CT image, Slice 607/630

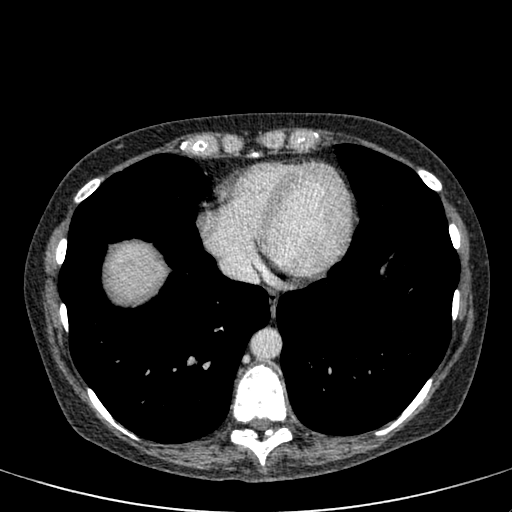
Liver = box(107, 243, 164, 301).